Field of view 240x240 mm, Head
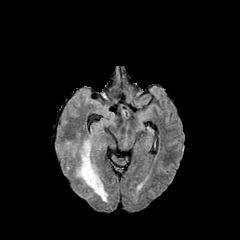
FLAIR MR image.
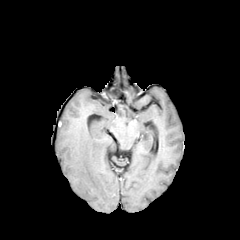
Same slice, T1-weighted MR.
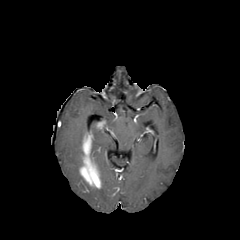
Post-contrast T1-weighted MR image of the same slice.
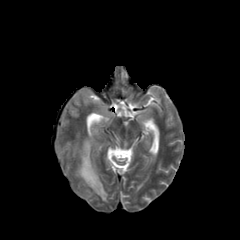
T2-weighted MRI.
<segmentation>
  <enhancing_tumor>97, 120, 105, 128; 80, 133, 100, 188</enhancing_tumor>
  <edema>90, 123, 99, 134; 76, 146, 108, 202</edema>
</segmentation>